CT image; 512x512; Field of view 350 mm wide, 0.70 mm slice spacing
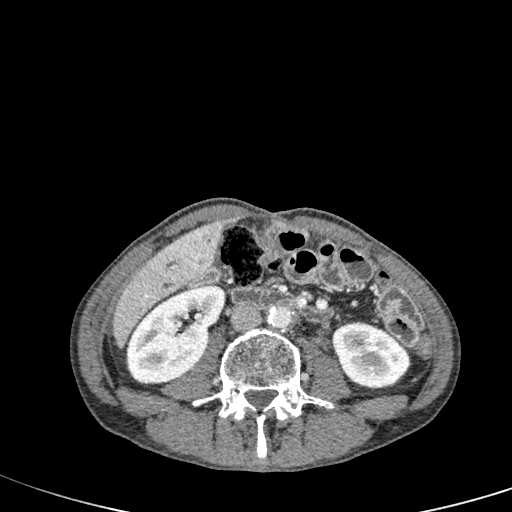

2 kidney regions are bounded by 333:323:408:387, 127:285:225:382. The liver lies within 114:220:224:347.